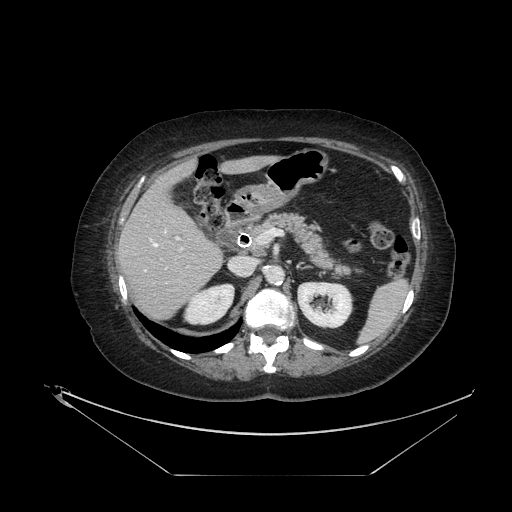
Abdomen. Computed tomography. Image size 512x512.
pancreas: [x1=249, y1=213, x2=354, y2=274]